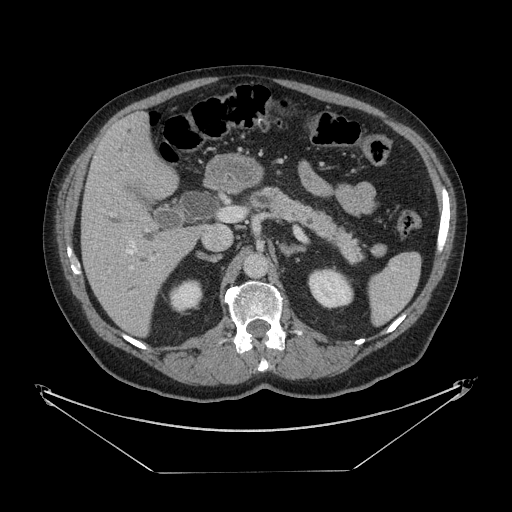
Image size 512x512, Abdomen, CT image
The pancreas is bounded by x1=252 y1=188 x2=361 y2=262.